Image width 398 mm | 512x512 px | CT 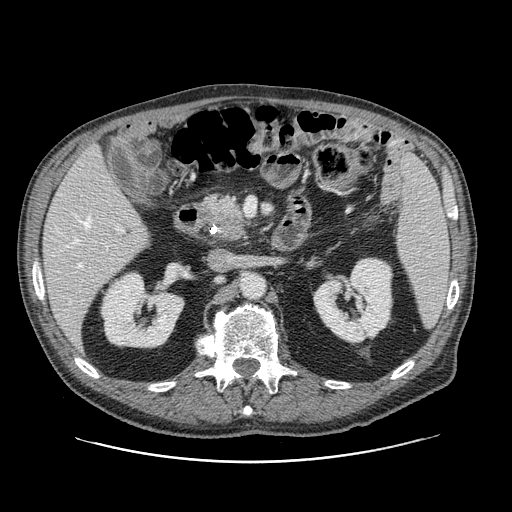

{"pancreas": ["box=[206, 196, 240, 222]", "box=[215, 221, 245, 238]"], "pancreatic_tumor": ["box=[213, 210, 243, 234]"]}